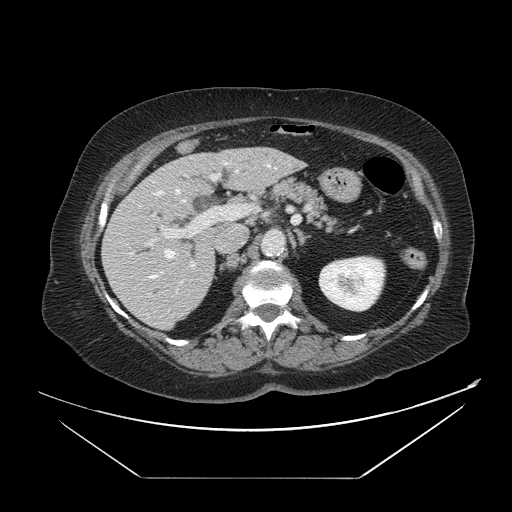 Computed tomography. 512x512. Pancreas: bounding box 273:177:337:231.